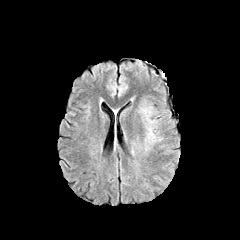
FLAIR MRI.
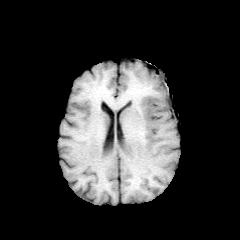
T1-weighted magnetic resonance of the same slice.
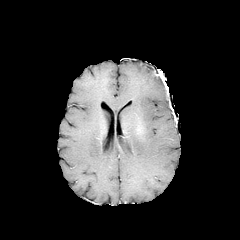
Post-contrast T1-weighted MR of the same slice.
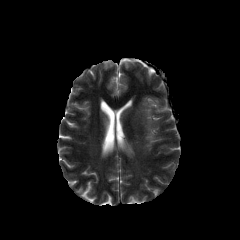
T2-weighted MRI.
Brain
Edema: bounding box [x1=140, y1=106, x2=161, y2=150].